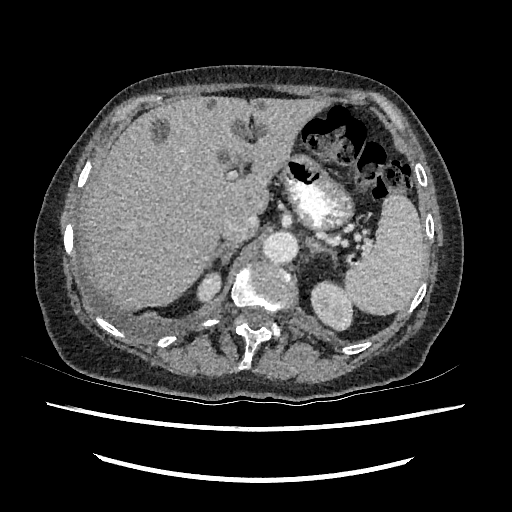
512x512; CT
kidney:
  - (x1=312, y1=282, x2=353, y2=329)
  - (x1=198, y1=274, x2=220, y2=300)
liver:
  - (x1=87, y1=97, x2=328, y2=308)
focal_liver_lesion:
  - (x1=256, y1=129, x2=266, y2=137)
  - (x1=207, y1=98, x2=217, y2=109)
  - (x1=219, y1=151, x2=232, y2=166)
  - (x1=152, y1=119, x2=169, y2=141)
  - (x1=233, y1=120, x2=248, y2=137)
  - (x1=255, y1=100, x2=263, y2=109)